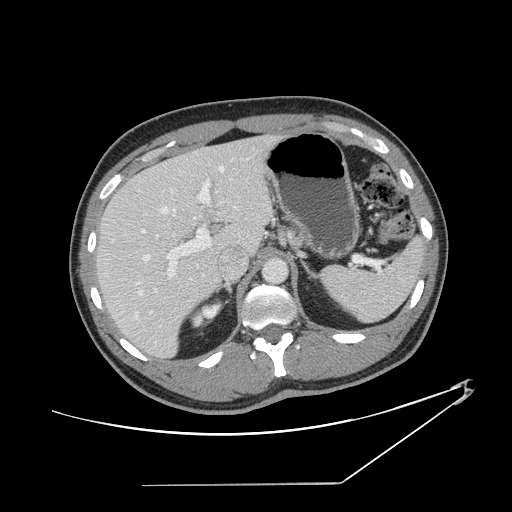

CT image
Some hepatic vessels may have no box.
Top 15 of 18 hepatic vessel regions at (x1=167, y1=227, x2=210, y2=277), (x1=135, y1=282, x2=139, y2=283), (x1=218, y1=166, x2=223, y2=171), (x1=143, y1=255, x2=149, y2=260), (x1=156, y1=235, x2=157, y2=237), (x1=220, y1=202, x2=222, y2=203), (x1=150, y1=311, x2=152, y2=312), (x1=142, y1=230, x2=145, y2=232), (x1=134, y1=312, x2=137, y2=319), (x1=138, y1=291, x2=142, y2=294), (x1=173, y1=209, x2=174, y2=214), (x1=171, y1=190, x2=173, y2=193), (x1=197, y1=179, x2=209, y2=204), (x1=234, y1=206, x2=236, y2=208), (x1=162, y1=207, x2=167, y2=213).